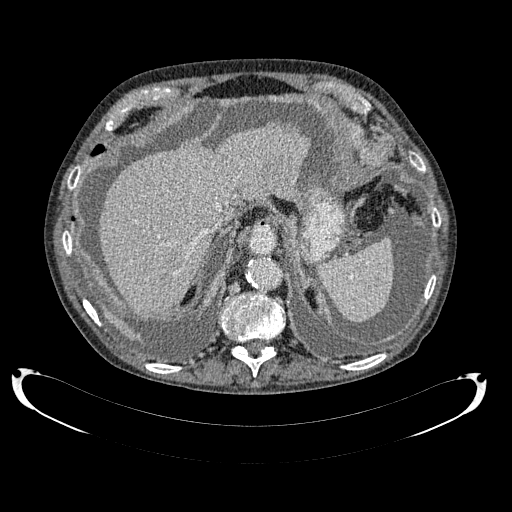 CT
liver:
  - (left=98, top=122, right=307, bottom=317)